Image size 240x240 | Head | Slice 90/155
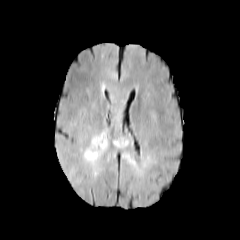
FLAIR MR.
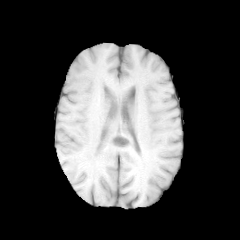
T1-weighted magnetic resonance.
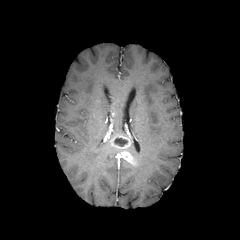
Same slice, post-contrast T1-weighted MR.
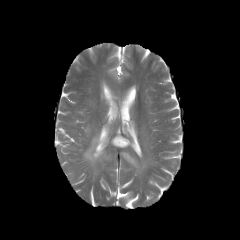
T2-weighted MRI.
<segmentation>
  <non-enhancing_tumor_core>114:138:128:146</non-enhancing_tumor_core>
  <edema>107:99:116:119, 84:131:107:162</edema>
  <enhancing_tumor>121:150:135:164, 111:135:131:149</enhancing_tumor>
</segmentation>